CT slice | Slice 597 of 871 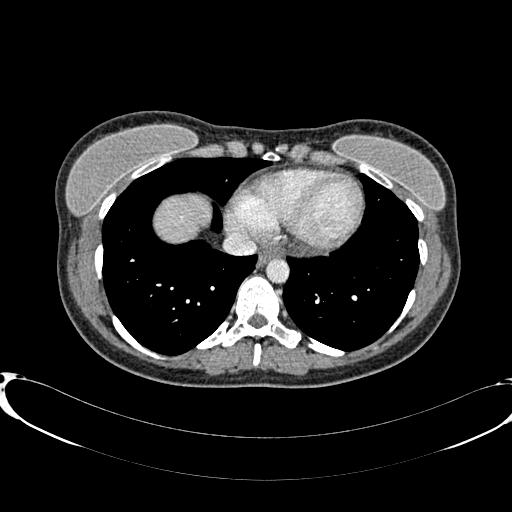
Liver = 155, 196, 210, 240.